Lower abdomen. CT slice. Image width 500 mm. 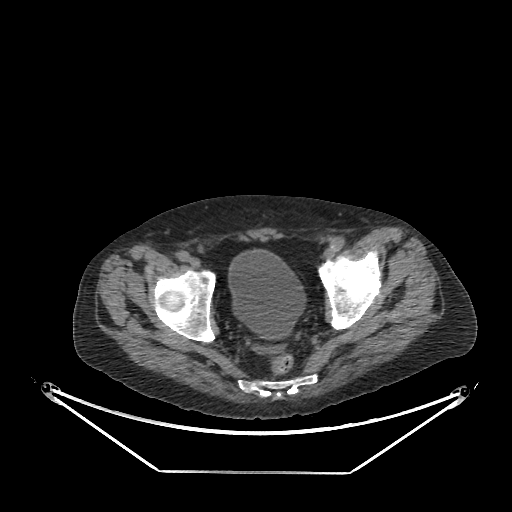 The urinary bladder lies within left=228, top=249, right=306, bottom=340.